CT slice | Abdomen
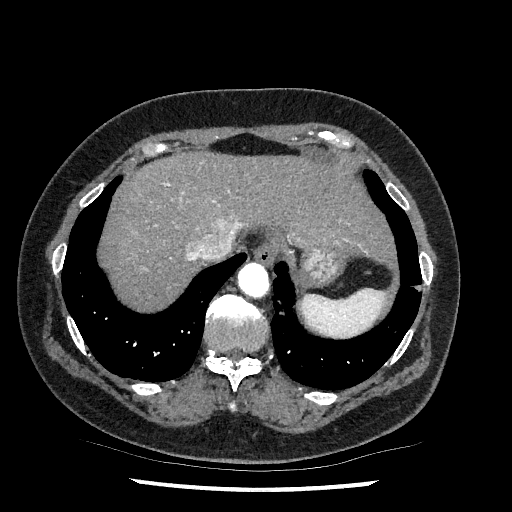 liver:
  - (104,151,392,309)